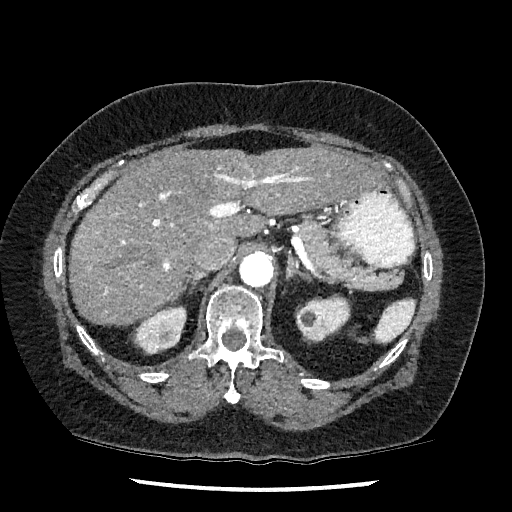

Liver | Computed tomography
Liver at 69 147 386 324.
Kidney at 136 307 185 353, 302 298 348 340.